Field of view 500 mm wide, 1.50 mm slice spacing, CT image, Abdomen
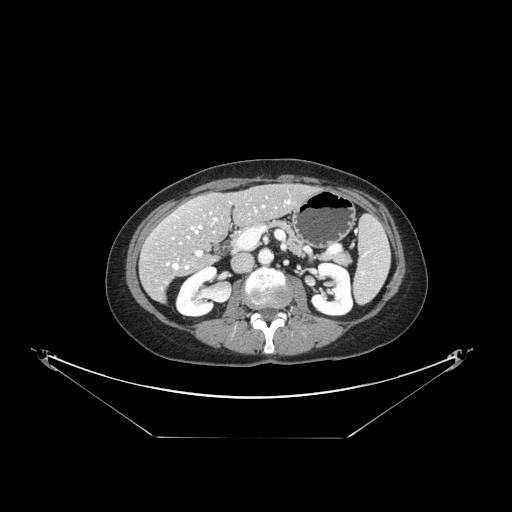

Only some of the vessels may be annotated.
Hepatic vessel — [x1=195, y1=230, x2=196, y2=232], [x1=199, y1=226, x2=201, y2=228], [x1=196, y1=251, x2=200, y2=255].